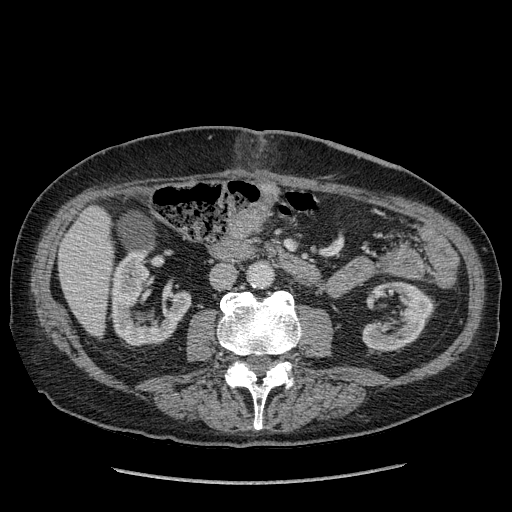
CT slice
liver:
  - {"x1": 58, "y1": 206, "x2": 113, "y2": 336}
kidney:
  - {"x1": 363, "y1": 282, "x2": 433, "y2": 350}
  - {"x1": 112, "y1": 252, "x2": 190, "y2": 345}